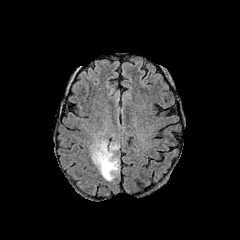
FLAIR MR.
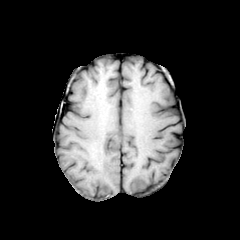
T1-weighted MRI.
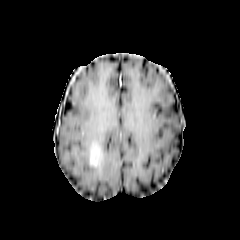
Post-contrast T1-weighted MRI.
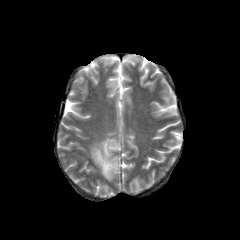
T2-weighted MR image.
Head.
{
  "non-enhancing_tumor_core": [
    "[x1=99, y1=152, x2=104, y2=166]"
  ],
  "edema": [
    "[x1=89, y1=137, x2=120, y2=181]"
  ],
  "enhancing_tumor": [
    "[x1=91, y1=146, x2=102, y2=165]"
  ]
}